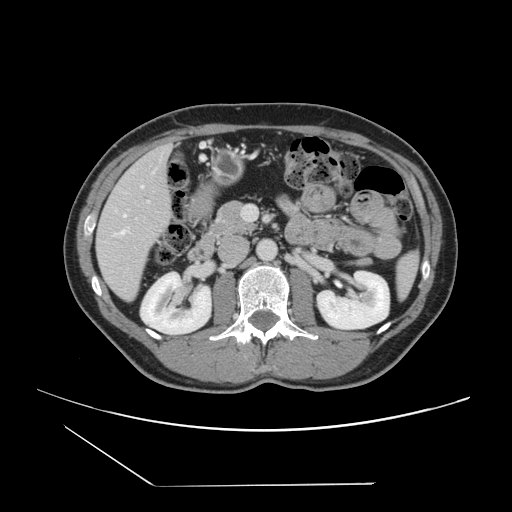 Abdomen | CT scan slice
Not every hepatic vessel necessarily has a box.
hepatic_vessel:
  - bbox=[124, 228, 126, 229]
  - bbox=[160, 158, 161, 160]
  - bbox=[127, 227, 130, 232]
  - bbox=[118, 235, 123, 236]